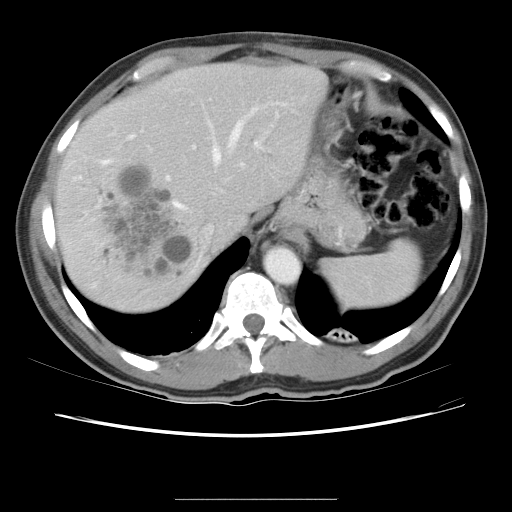

CT image

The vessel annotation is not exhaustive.
Hepatic vessel: bbox(190, 258, 200, 273); bbox(254, 140, 262, 148); bbox(240, 162, 244, 166); bbox(128, 134, 134, 138); bbox(102, 159, 109, 163); bbox(166, 175, 169, 179); bbox(207, 225, 213, 231); bbox(212, 147, 220, 163); bbox(250, 106, 256, 114); bbox(229, 121, 242, 147); bbox(207, 119, 214, 138); bbox(192, 146, 195, 147); bbox(223, 179, 224, 180).
Liver tumor: bbox(94, 161, 196, 282).